FLAIR magnetic resonance.
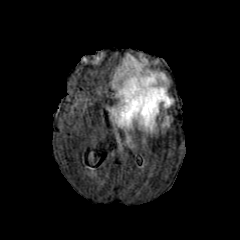
T1-weighted MRI.
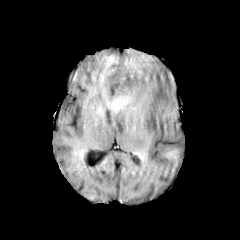
Post-contrast T1-weighted MRI.
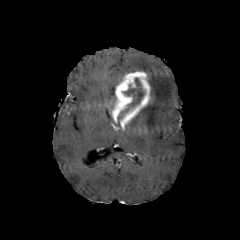
T2-weighted MR image.
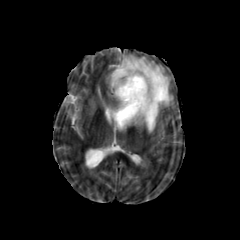
Brain
{
  "enhancing_tumor": [
    "x1=111, y1=71, x2=150, y2=125"
  ],
  "non-enhancing_tumor_core": [
    "x1=118, y1=77, x2=144, y2=122"
  ],
  "edema": [
    "x1=111, y1=53, x2=173, y2=132"
  ]
}